FLAIR magnetic resonance.
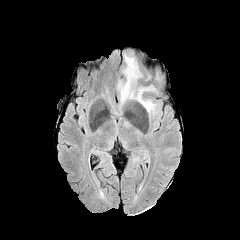
T1-weighted MR.
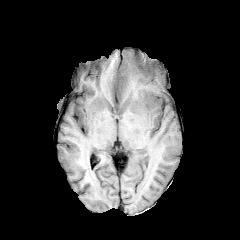
Post-contrast T1-weighted MR.
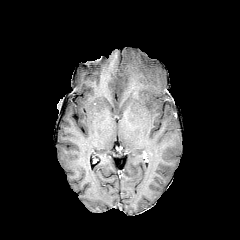
T2-weighted MRI.
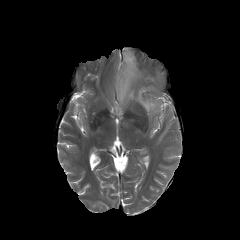
{"edema": ["117:53:157:117"]}